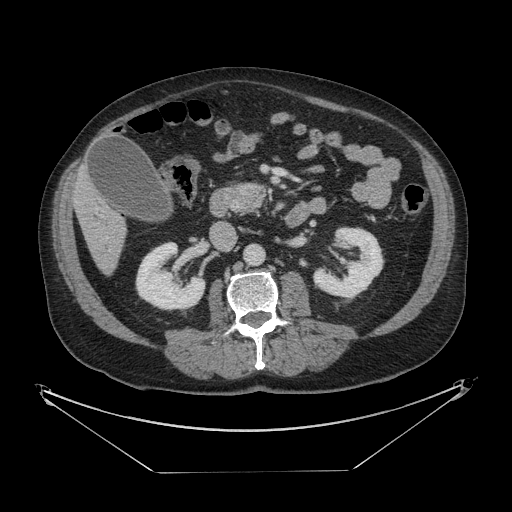

CT; Abdomen

pancreas:
  - region(239, 184, 263, 208)